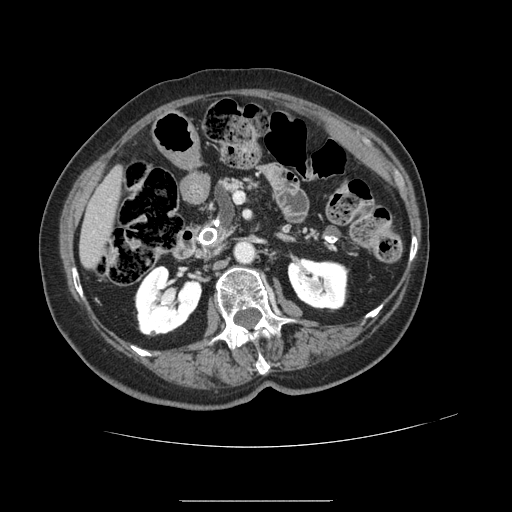
CT, 512x512
Annotated regions:
- pancreas: (x1=198, y1=178, x2=244, y2=245)